Slice 98/155
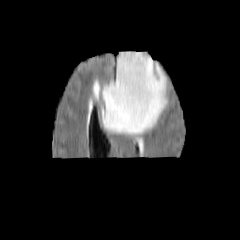
FLAIR MR.
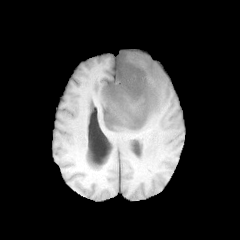
T1-weighted MR.
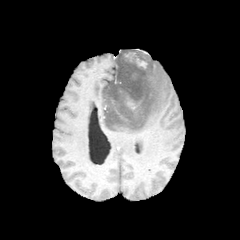
Same slice, post-contrast T1-weighted MR.
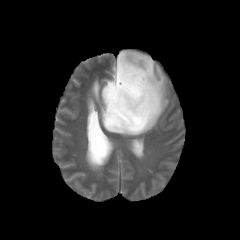
T2-weighted MR image.
non-enhancing_tumor_core:
  - bbox=[105, 51, 151, 125]
edema:
  - bbox=[116, 50, 134, 68]
  - bbox=[100, 52, 168, 135]